Image width 240 mm, Slice 85 of 155, 240x240
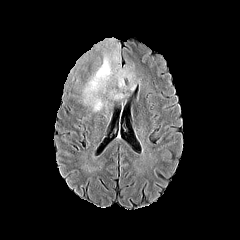
FLAIR MR.
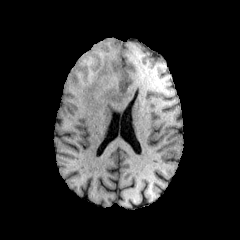
T1-weighted MR image of the same slice.
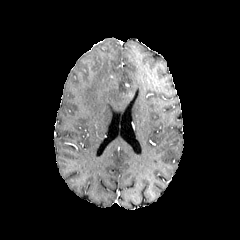
Same slice, post-contrast T1-weighted MR image.
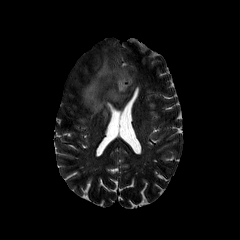
T2-weighted MR.
Edema at box(81, 45, 136, 111).